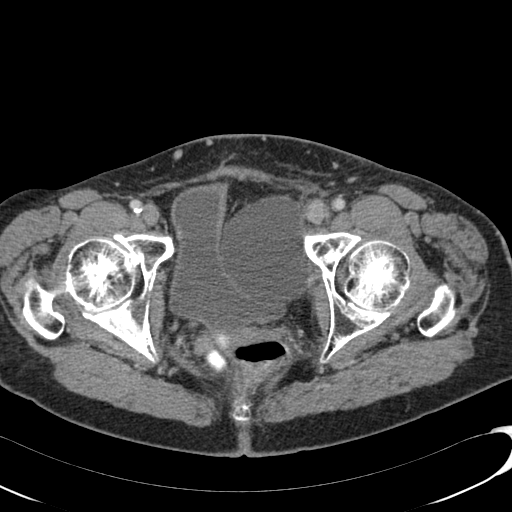 Computed tomography | Pelvis

Segmented structures:
* urinary bladder: <box>169,181,284,335</box>